Liver | CT image | Image size 512x512

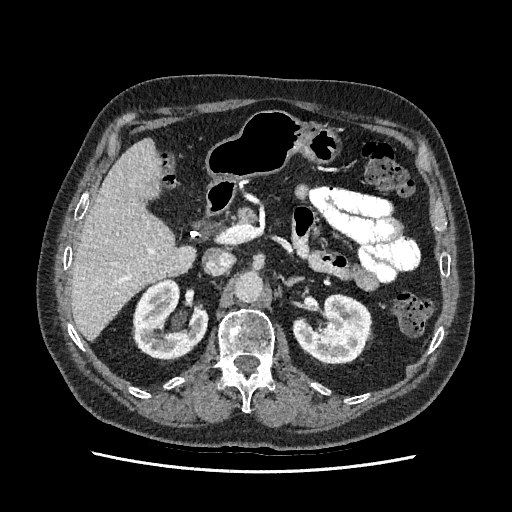

Kidney = rect(134, 280, 207, 358); rect(294, 295, 370, 362).
Liver = rect(72, 139, 194, 339).